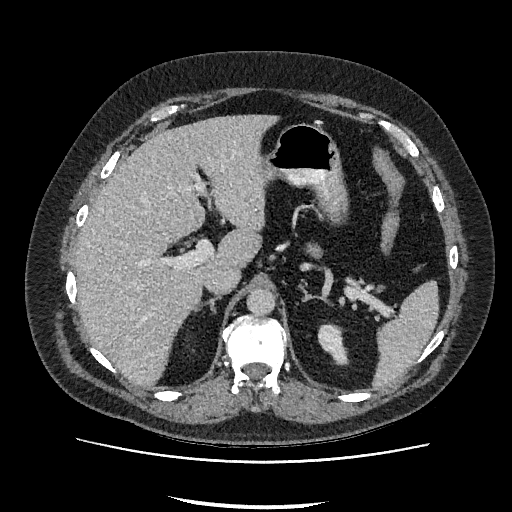
CT scan slice
{"kidney": ["<box>319,326,345,360</box>"], "liver": ["<box>76,115,276,384</box>"]}